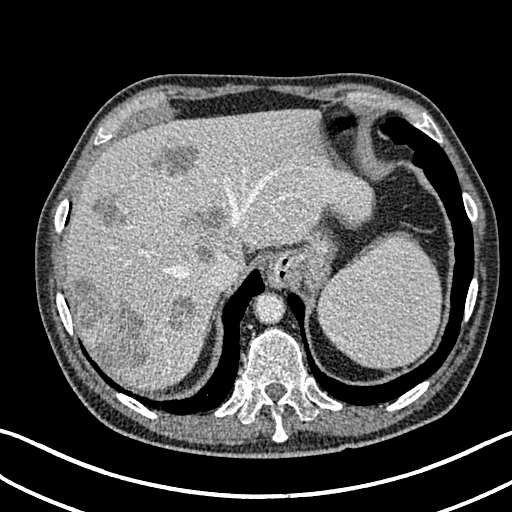
512x512 px; CT
Hepatic lesion = (154, 144, 198, 177), (182, 206, 225, 263), (70, 277, 147, 368), (168, 294, 196, 332), (90, 198, 123, 236).
Liver = (73, 315, 110, 355), (66, 110, 370, 388).